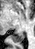
Medial temporal lobe | MRI slice
posterior_hippocampus:
  - bbox(12, 34, 24, 42)